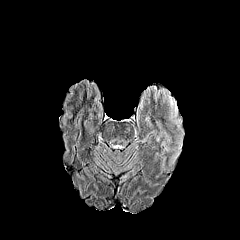
FLAIR magnetic resonance.
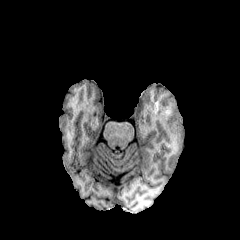
Same slice, T1-weighted MRI.
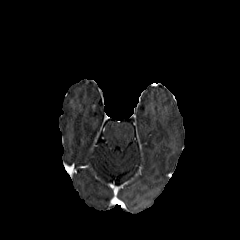
Post-contrast T1-weighted MR image.
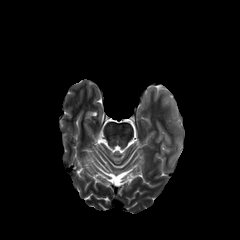
T2-weighted MR image.
240x240; Brain
Annotated regions:
• edema: l=161, t=142, r=170, b=153; l=172, t=139, r=182, b=160; l=168, t=97, r=177, b=115